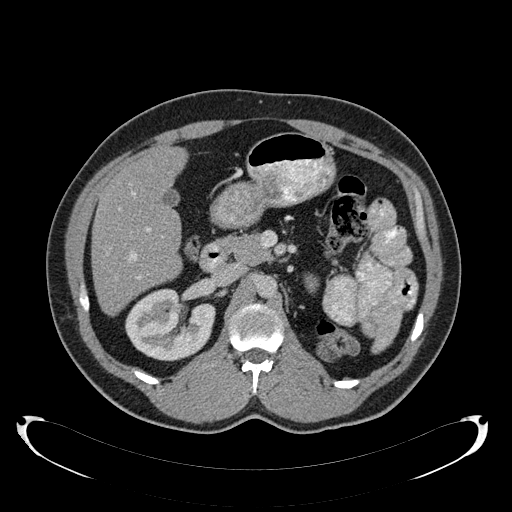

CT slice.

The kidney appears at 126,289,214,360. The liver lies within 92,148,185,314.